Computed tomography | 512x512 px

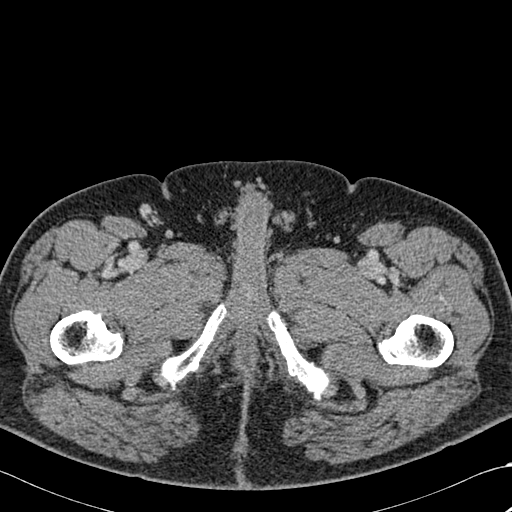 Bone: bounding box 161 305 225 385, 268 312 328 398, 379 314 453 367, 50 310 122 364.